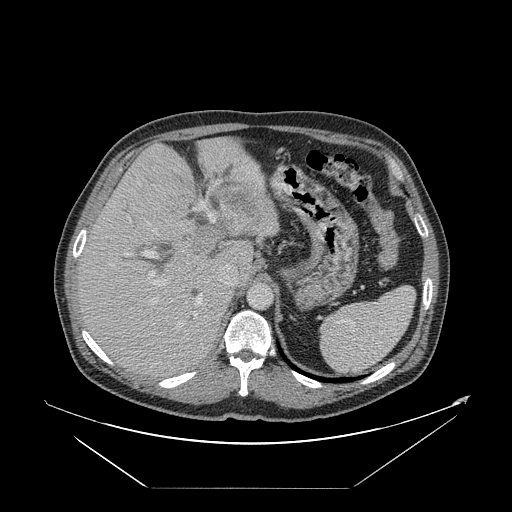

CT slice | Liver
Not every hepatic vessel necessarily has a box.
<segmentation>
  <hepatic_vessel>region(195, 294, 202, 306); region(177, 324, 181, 328); region(191, 311, 196, 317); region(143, 248, 158, 258); region(124, 252, 132, 256); region(148, 271, 167, 286); region(216, 264, 237, 285); region(184, 338, 186, 340); region(186, 209, 187, 213); region(192, 181, 218, 212); region(149, 297, 158, 304); region(148, 229, 157, 234); region(184, 206, 185, 208)</hepatic_vessel>
  <liver_tumor>region(191, 179, 263, 243)</liver_tumor>
</segmentation>